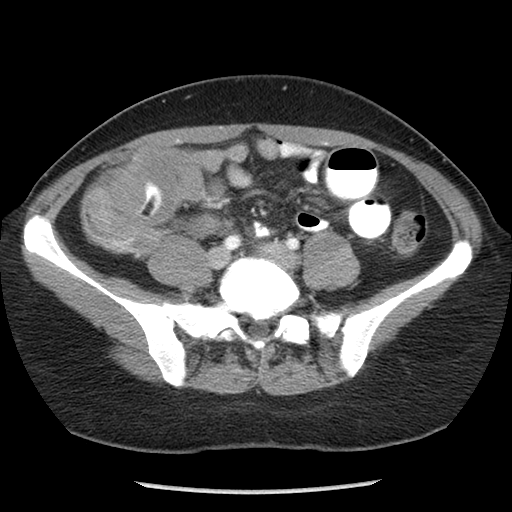
Computed tomography
Colon tumor at [x1=84, y1=144, x2=190, y2=252].